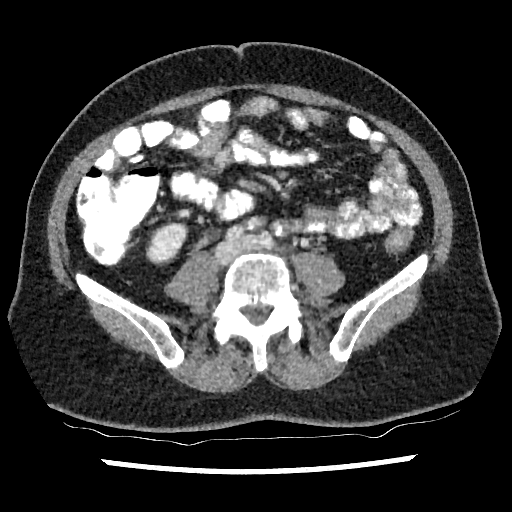
512x512 px; Abdomen; CT scan slice
The kidney is bounded by l=149, t=225, r=184, b=260.